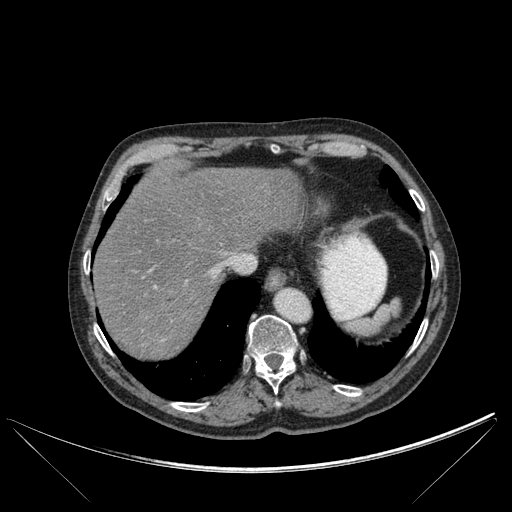 CT slice

Bone — (left=334, top=385, right=360, bottom=396), (left=431, top=254, right=438, bottom=275), (left=94, top=324, right=111, bottom=353), (left=171, top=402, right=206, bottom=411), (left=104, top=190, right=112, bottom=200), (left=412, top=319, right=427, bottom=349), (left=83, top=255, right=89, bottom=273), (left=248, top=315, right=296, bottom=393), (left=410, top=189, right=424, bottom=210).
Liver — (left=212, top=275, right=221, bottom=287), (left=91, top=167, right=302, bottom=359).
Lung — (left=308, top=264, right=430, bottom=383), (left=99, top=278, right=260, bottom=400), (left=380, top=166, right=418, bottom=218), (left=95, top=176, right=138, bottom=249).